Head; Slice 82 of 155
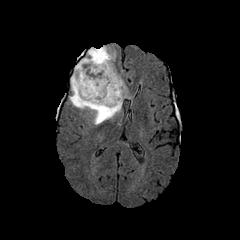
FLAIR MR.
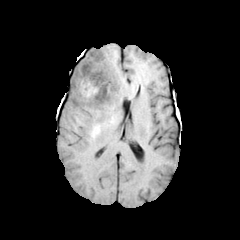
T1-weighted MRI.
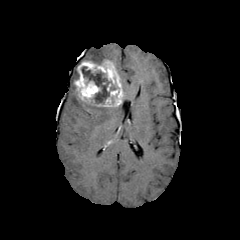
Post-contrast T1-weighted magnetic resonance.
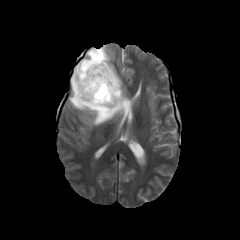
T2-weighted MR image.
• edema: [85,46,114,63], [67,75,122,125]
• non-enhancing tumor core: [82,67,108,103], [79,53,100,63]
• enhancing tumor: [73,59,122,106]